CT slice, Lung
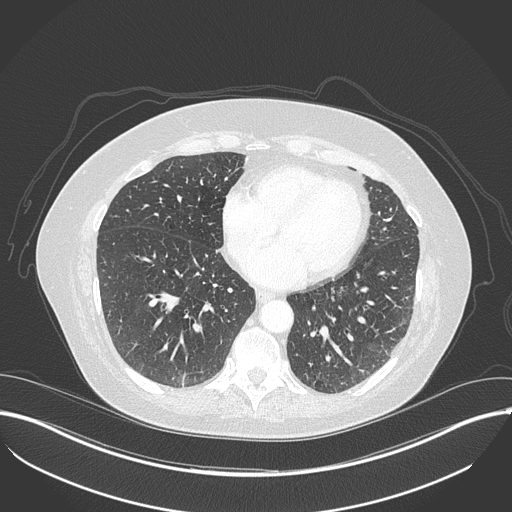

Lung tumor = {"x1": 172, "y1": 369, "x2": 189, "y2": 386}.